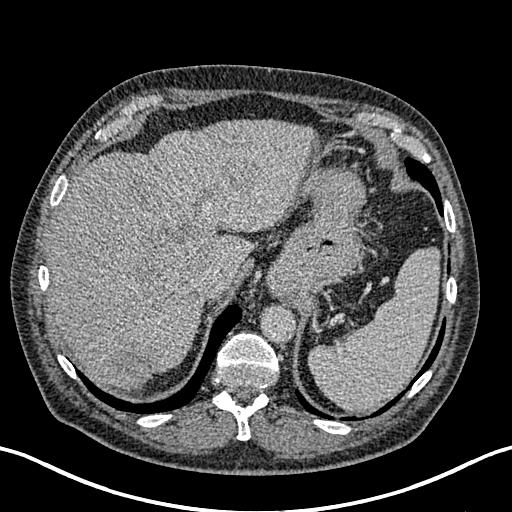

Computed tomography, 512x512
* liver: [x1=50, y1=119, x2=316, y2=388]
* liver lesion: [x1=192, y1=206, x2=204, y2=217], [x1=225, y1=156, x2=260, y2=189], [x1=197, y1=186, x2=214, y2=203], [x1=132, y1=219, x2=212, y2=309], [x1=117, y1=343, x2=163, y2=377]